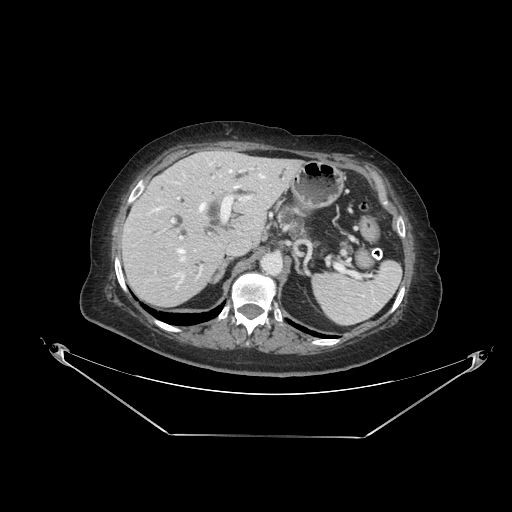
512x512 px; CT
Pancreas — left=339, top=241, right=352, bottom=254; left=279, top=208, right=308, bottom=239.